240x240 px, Slice index 100, Brain
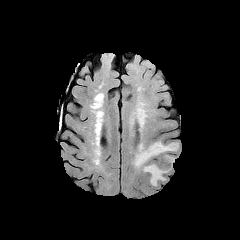
FLAIR MR.
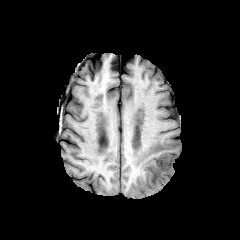
T1-weighted MR image of the same slice.
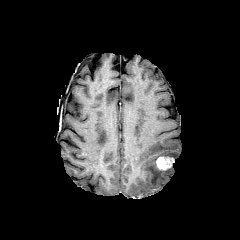
Post-contrast T1-weighted MRI.
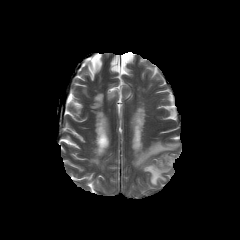
T2-weighted MR of the same slice.
Edema: [135,141,178,185].
Enhancing tumor: [155,156,174,171].